Head
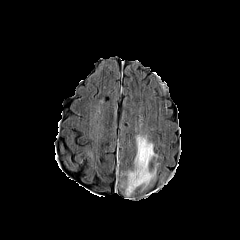
FLAIR MRI.
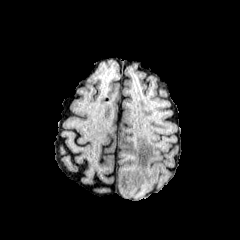
T1-weighted MRI of the same slice.
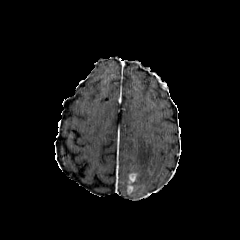
Post-contrast T1-weighted MR.
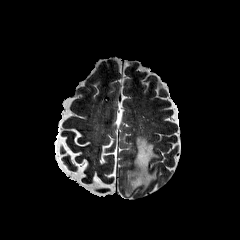
T2-weighted MR image of the same slice.
Edema — (x1=120, y1=135, x2=159, y2=189).
Enhancing tumor — (x1=126, y1=173, x2=138, y2=195).